CT image | Slice 127/155
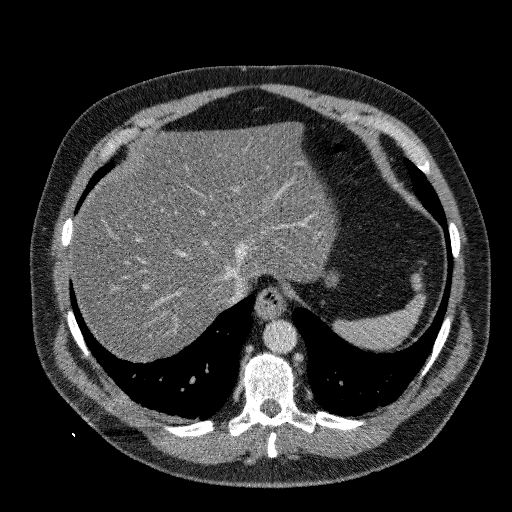

liver: <box>69,122,332,360</box>